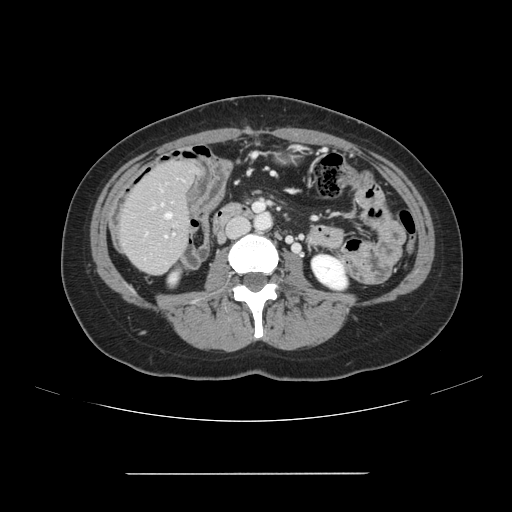 512x512 px; Liver; Computed tomography

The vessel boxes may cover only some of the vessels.
2 hepatic vessel regions are located at x1=166, y1=213, x2=171, y2=217; x1=161, y1=204, x2=162, y2=205.